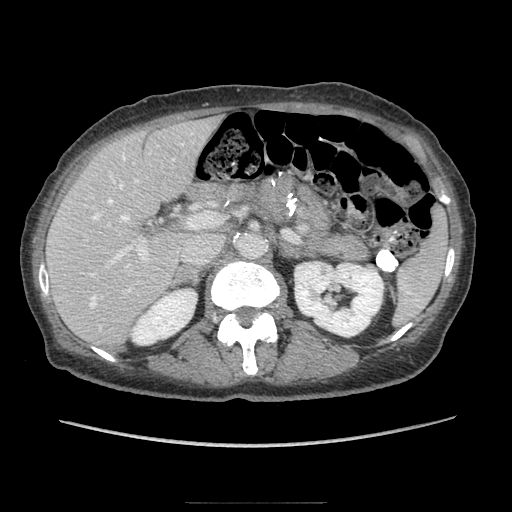
CT image.

Annotated regions:
- pancreas: [x1=315, y1=233, x2=369, y2=260]